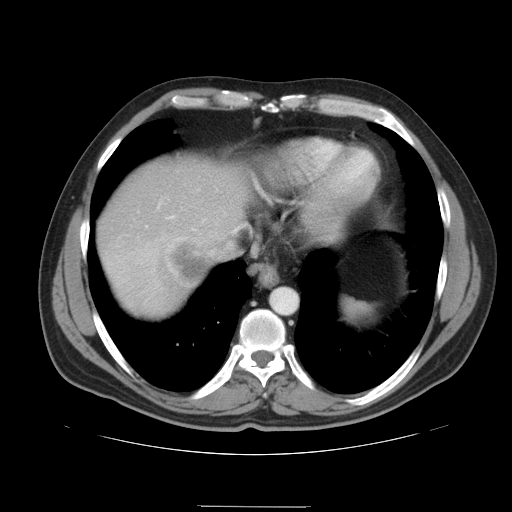 512x512 | Abdomen | CT scan slice
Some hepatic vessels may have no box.
Liver tumor — <box>152,235,211,290</box>.
Hepatic vessel — <box>226,242,231,248</box>, <box>212,251,213,252</box>, <box>167,217,173,218</box>, <box>226,225,242,233</box>.